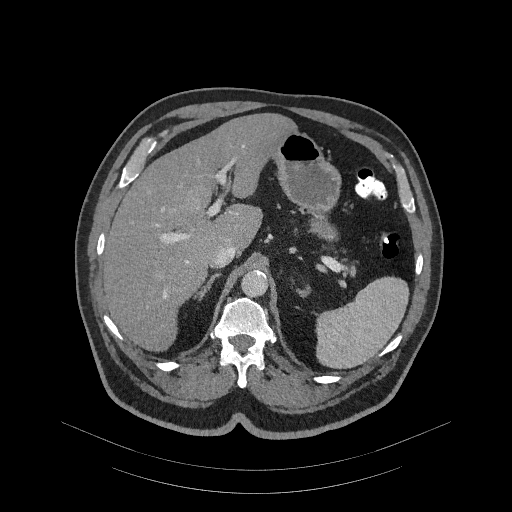
CT scan slice | 512x512
pancreas: x1=347 y1=262 x2=357 y2=275